Abdomen | Field of view 388 mm wide, 0.70 mm slice spacing | CT scan slice | Slice 348 of 733 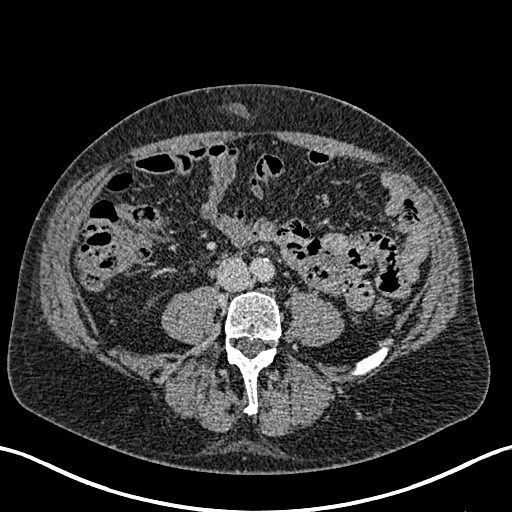 * kidney: {"x1": 145, "y1": 297, "x2": 156, "y2": 308}